512x512 | Computed tomography | Field of view 393x393 mm | Liver 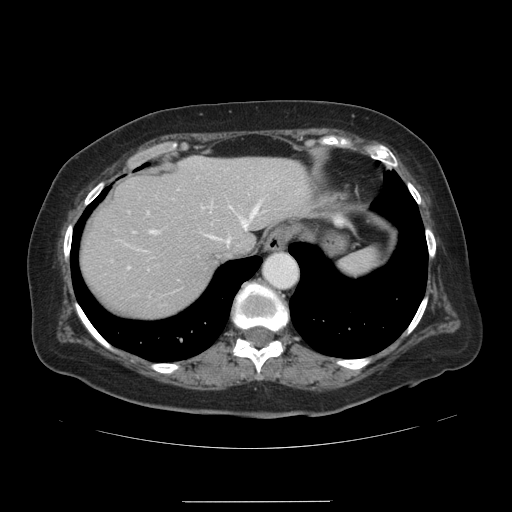
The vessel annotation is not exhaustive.
Hepatic vessel at [x1=209, y1=235, x2=216, y2=238], [x1=225, y1=239, x2=229, y2=243], [x1=150, y1=229, x2=158, y2=232], [x1=241, y1=219, x2=246, y2=227], [x1=250, y1=207, x2=255, y2=218].